Slice 358/466; Abdomen; CT slice
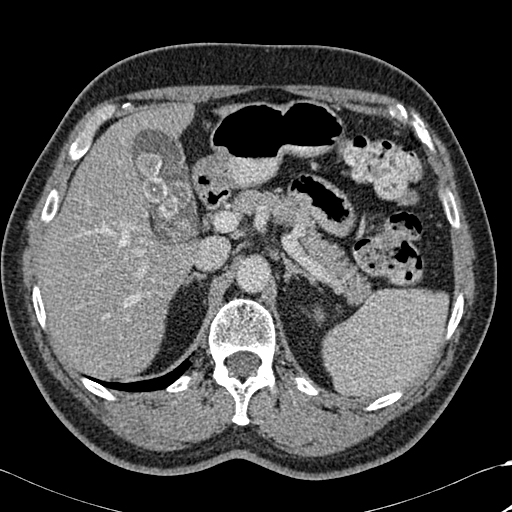 10 bone regions are located at [42,190,58,220], [167,377,189,391], [83,378,113,399], [296,378,317,394], [444,193,458,227], [448,295,463,336], [209,299,274,424], [70,119,96,159], [33,287,45,325], [368,392,400,409]. The liver lies within [39,105,194,380]. The lung lies within [87,359,190,391].